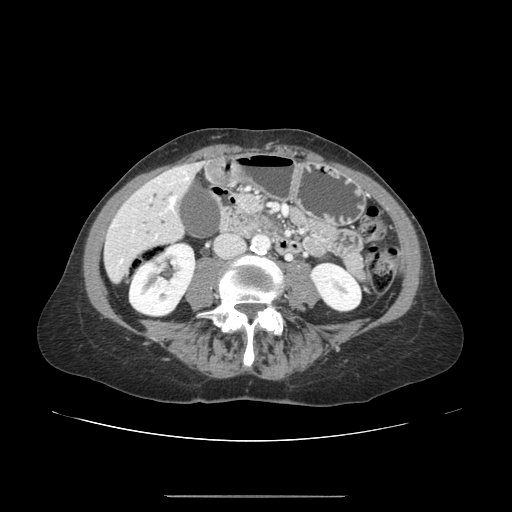
CT
Pancreatic tumor: bounding box (252,212,270,224).
Pancreas: bounding box (259,216,277,228).